Slice index 365. CT slice. Image size 512x512.

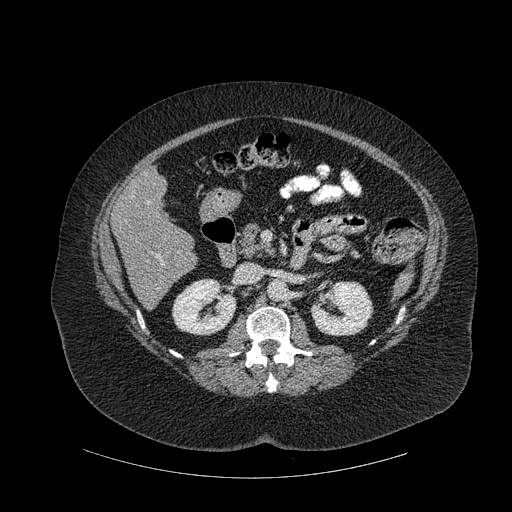 Segmented structures:
- bone: [x1=245, y1=307, x2=311, y2=366], [x1=266, y1=374, x2=277, y2=391], [x1=137, y1=311, x2=144, y2=328], [x1=396, y1=308, x2=404, y2=323]
- kidney: [x1=311, y1=282, x2=372, y2=334], [x1=173, y1=279, x2=235, y2=334]
- liver: [x1=111, y1=172, x2=197, y2=304]